512x512 px, CT slice 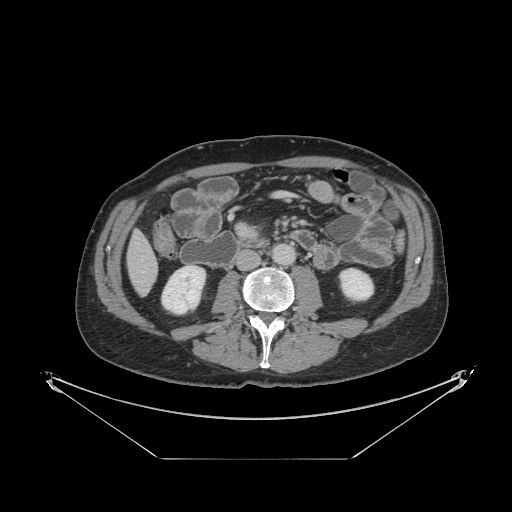

Pancreas: {"x1": 245, "y1": 222, "x2": 260, "y2": 239}.
Pancreatic tumor: {"x1": 234, "y1": 222, "x2": 258, "y2": 238}.